FLAIR MR image.
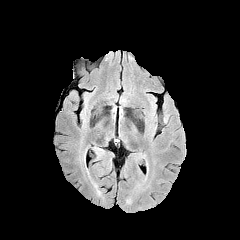
T1-weighted magnetic resonance.
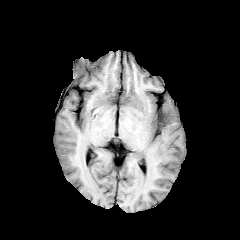
Post-contrast T1-weighted MR.
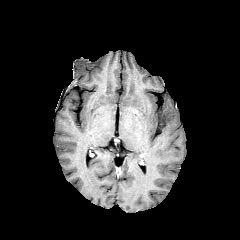
T2-weighted MR image.
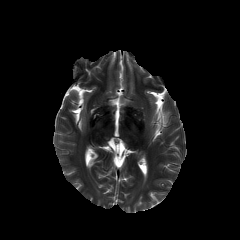
Edema at x1=162 y1=114 x2=169 y2=125.